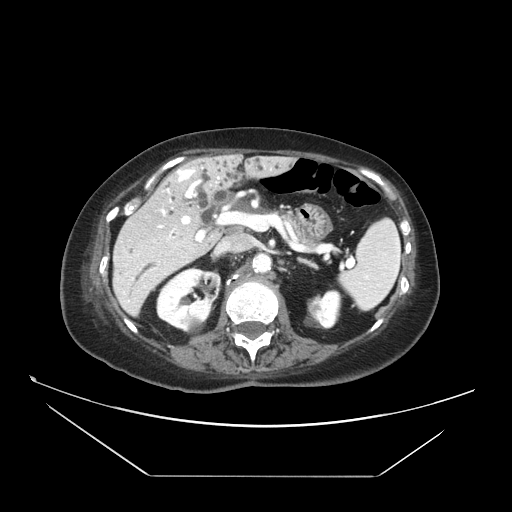

Computed tomography
Segmented structures:
• pancreas: rect(276, 211, 319, 248)